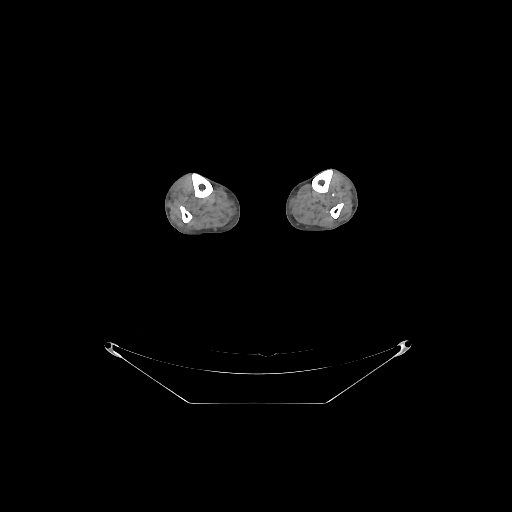 512x512; CT image
4 bone regions are bounded by rect(312, 170, 332, 192); rect(192, 173, 212, 197); rect(180, 206, 191, 222); rect(330, 203, 343, 218).